Slice index 44 | Computed tomography 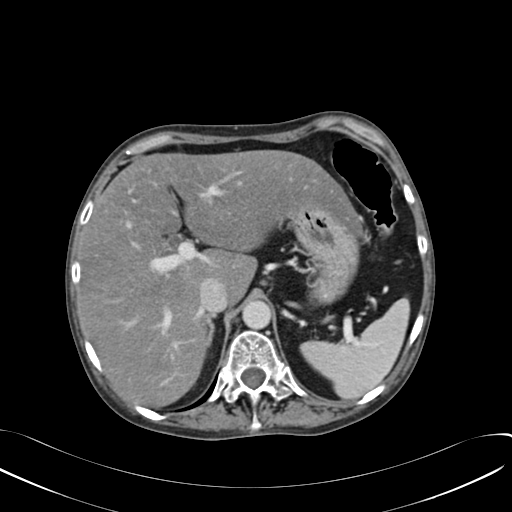
{"liver": ["region(78, 149, 361, 406)"]}